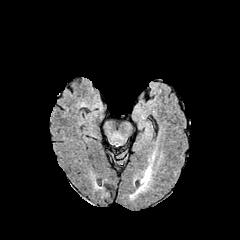
FLAIR MRI.
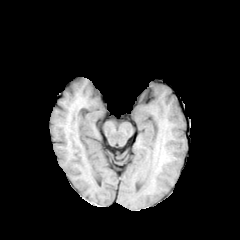
Same slice, T1-weighted MRI.
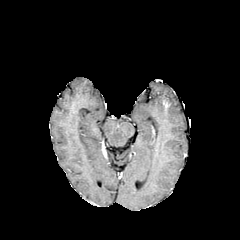
Same slice, post-contrast T1-weighted magnetic resonance.
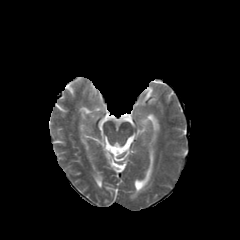
T2-weighted MRI.
Head.
edema:
  - [x1=136, y1=164, x2=152, y2=192]